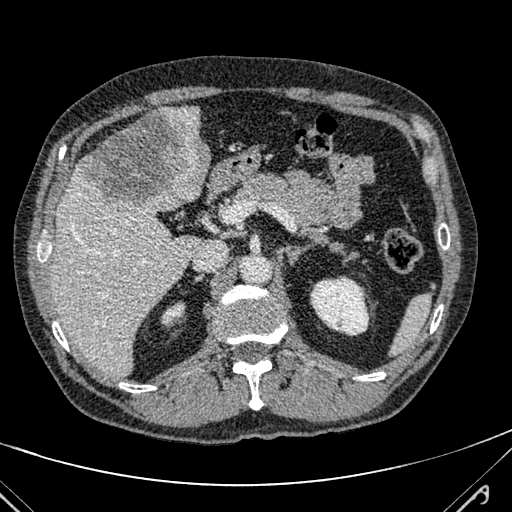
CT slice.

2 liver regions are bounded by bbox=[51, 160, 203, 375]; bbox=[167, 105, 200, 135]. The focal liver lesion is located at bbox=[78, 109, 208, 203].